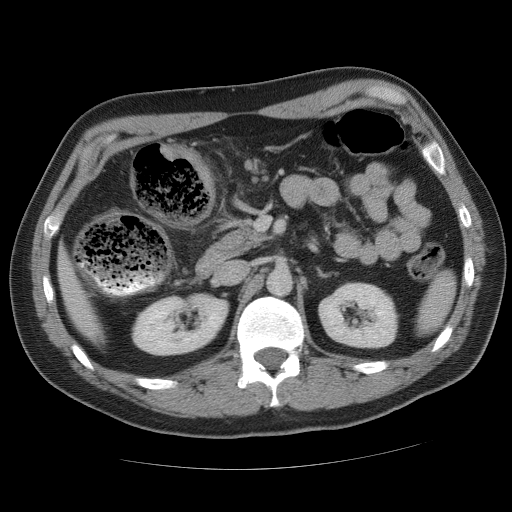

CT slice. Image size 512x512. Spleen: 417,273,454,334.